CT slice; Liver

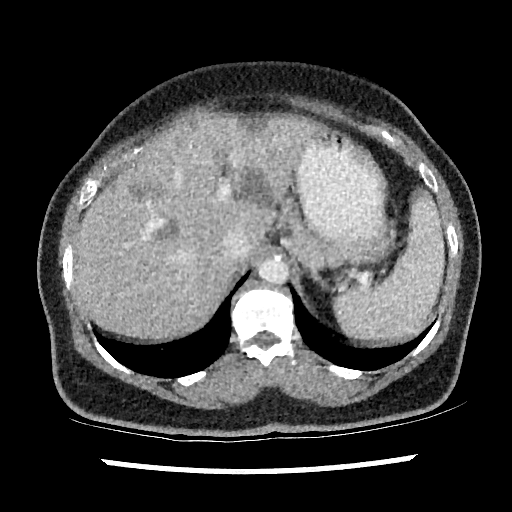

Hepatic lesion — <bbox>128, 182, 153, 198</bbox>, <bbox>156, 221, 178, 241</bbox>, <bbox>238, 116, 265, 131</bbox>, <bbox>235, 167, 273, 208</bbox>.
Liver — <bbox>72, 115, 316, 338</bbox>.